Brain, 240x240 px
FLAIR magnetic resonance.
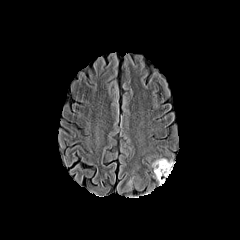
T1-weighted MR.
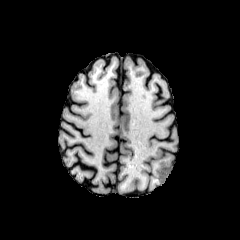
Post-contrast T1-weighted MRI.
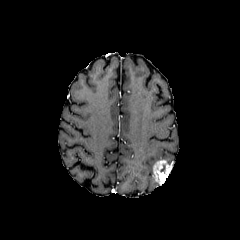
T2-weighted magnetic resonance.
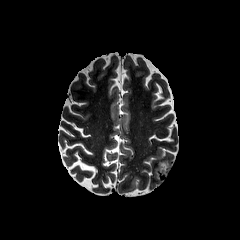
enhancing tumor: left=152, top=158, right=174, bottom=185 | edema: left=124, top=176, right=140, bottom=191